CT scan slice.

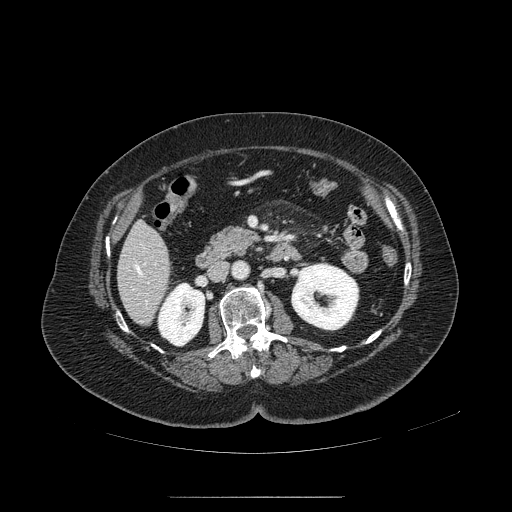 pancreas:
  - l=215, t=224, r=255, b=259